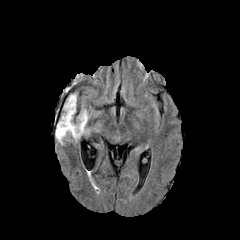
FLAIR magnetic resonance.
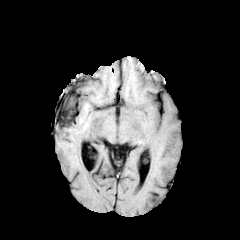
T1-weighted MR of the same slice.
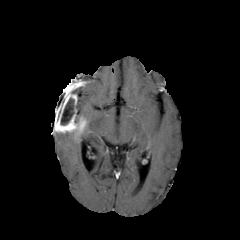
Post-contrast T1-weighted MR of the same slice.
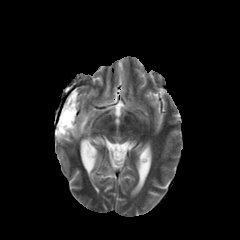
T2-weighted magnetic resonance.
2 edema regions appear at (78, 86, 88, 121), (56, 132, 80, 144). 2 non-enhancing tumor core regions appear at (55, 77, 84, 124), (72, 121, 87, 135). 2 enhancing tumor regions are located at (62, 83, 77, 109), (55, 108, 85, 133).